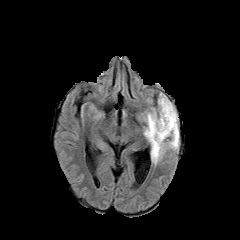
FLAIR MR.
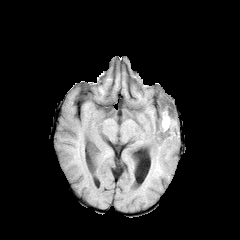
Same slice, T1-weighted MRI.
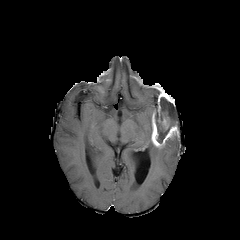
Post-contrast T1-weighted MRI of the same slice.
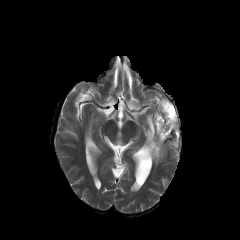
T2-weighted MR.
Edema = (143,103,180,165).
Non-enhancing tumor core = (156,122,169,143), (155,97,177,125).
Enhancing tumor = (155,85,170,115), (150,110,178,147).